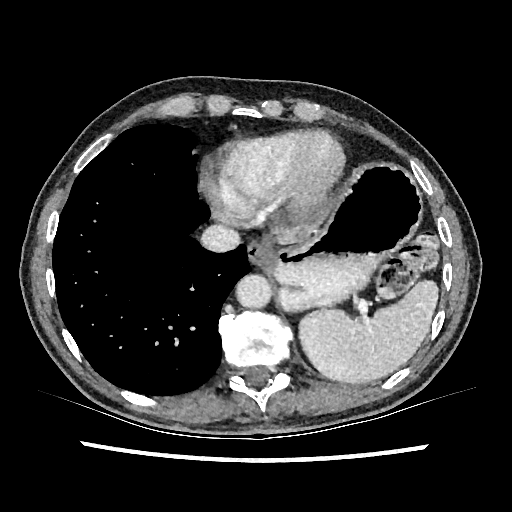

CT image.

<segmentation>
  <focal_liver_lesion>box=[290, 204, 328, 224]</focal_liver_lesion>
  <liver>box=[277, 215, 325, 243]</liver>
</segmentation>